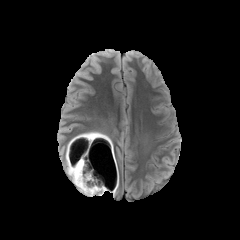
FLAIR MR.
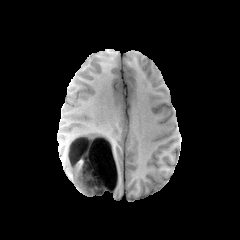
T1-weighted MR.
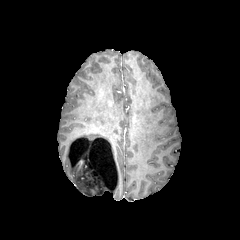
Post-contrast T1-weighted MRI.
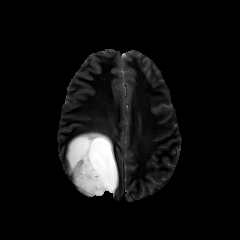
Same slice, T2-weighted magnetic resonance.
Annotated regions:
* edema: 66,131,103,183; 110,177,116,193; 97,136,113,159; 76,182,103,196
* non-enhancing tumor core: 68,136,111,194